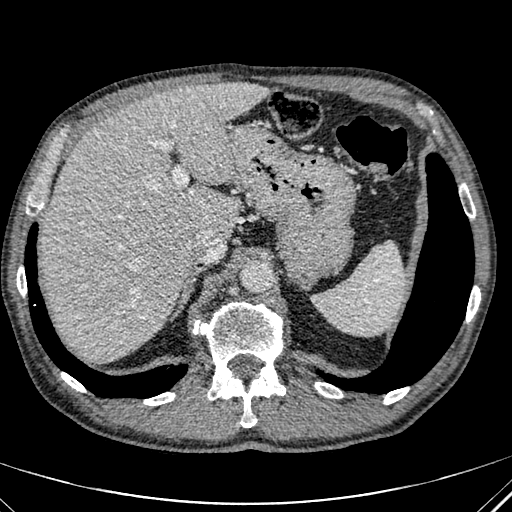

CT slice
The liver appears at bbox=[42, 82, 268, 361].